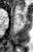 Hippocampus. Magnetic resonance.

Annotated regions:
• anterior hippocampus: <bbox>19, 15, 22, 19</bbox>